CT; Slice index 217
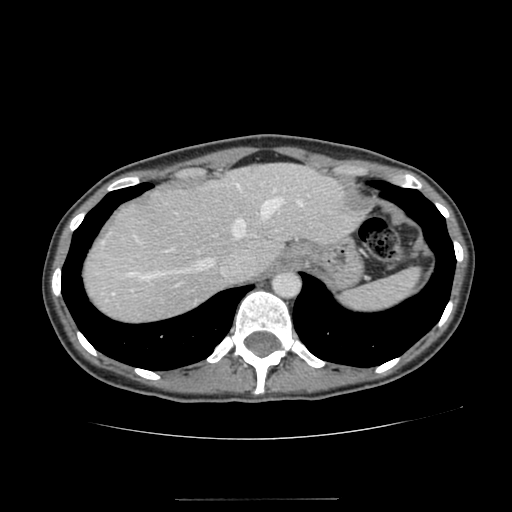
The liver is at <box>83,164,362,324</box>.